FLAIR magnetic resonance.
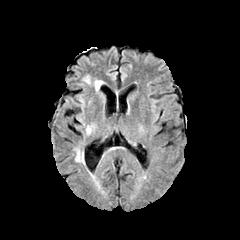
T1-weighted MR image.
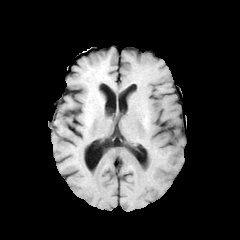
Post-contrast T1-weighted MRI.
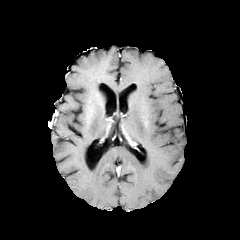
T2-weighted MR image.
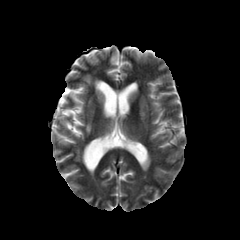
Brain.
edema: box(83, 123, 94, 135); box(83, 76, 104, 103); box(75, 148, 84, 162)